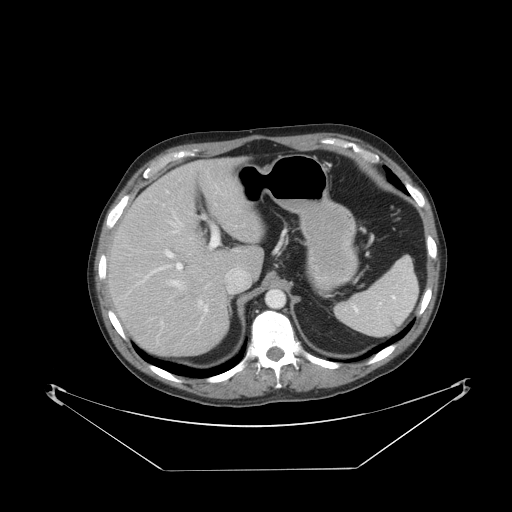
CT image. Abdomen.
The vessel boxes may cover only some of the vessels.
14 hepatic vessel regions are bounded by x1=190, y1=237, x2=193, y2=239; x1=198, y1=300, x2=207, y2=315; x1=135, y1=265, x2=170, y2=286; x1=226, y1=273, x2=228, y2=274; x1=167, y1=280, x2=184, y2=290; x1=165, y1=249, x2=173, y2=257; x1=170, y1=212, x2=183, y2=233; x1=234, y1=226, x2=236, y2=227; x1=176, y1=263, x2=182, y2=270; x1=198, y1=318, x2=202, y2=325; x1=209, y1=226, x2=219, y2=248; x1=203, y1=216, x2=204, y2=217; x1=157, y1=319, x2=163, y2=342; x1=215, y1=203, x2=216, y2=205.